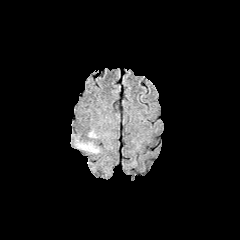
FLAIR MR.
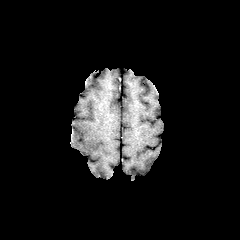
T1-weighted MR image.
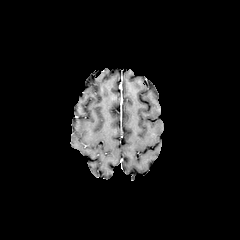
Same slice, post-contrast T1-weighted MR image.
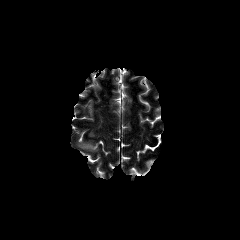
T2-weighted MRI of the same slice.
Brain
{
  "edema": [
    "bbox(76, 136, 99, 153)"
  ]
}